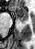
Magnetic resonance | Medial temporal lobe
The posterior hippocampus is located at rect(20, 21, 23, 23). The anterior hippocampus is located at rect(13, 6, 27, 20).